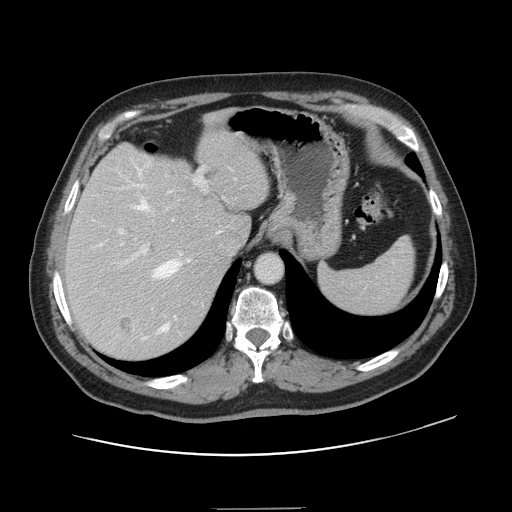

Abdomen. CT.

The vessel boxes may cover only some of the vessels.
Findings:
- hepatic vessel: region(168, 191, 170, 192); region(153, 260, 179, 277); region(135, 165, 140, 173); region(174, 316, 175, 319); region(134, 254, 136, 256); region(186, 259, 189, 261); region(119, 229, 123, 232); region(141, 246, 147, 253); region(199, 175, 204, 184); region(199, 168, 203, 173); region(138, 201, 148, 210); region(180, 253, 181, 254); region(142, 338, 145, 338); region(160, 323, 168, 331); region(100, 243, 102, 245)
- liver tumor: region(167, 163, 180, 179); region(117, 316, 134, 334)